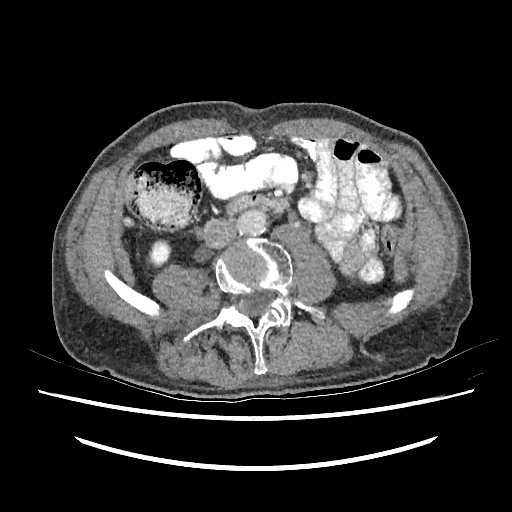 Liver | CT scan slice
Kidney: <box>152,243,168,263</box>.
Liver: <box>125,173,133,196</box>.